Field of view 356x356 mm; Computed tomography; Abdomen
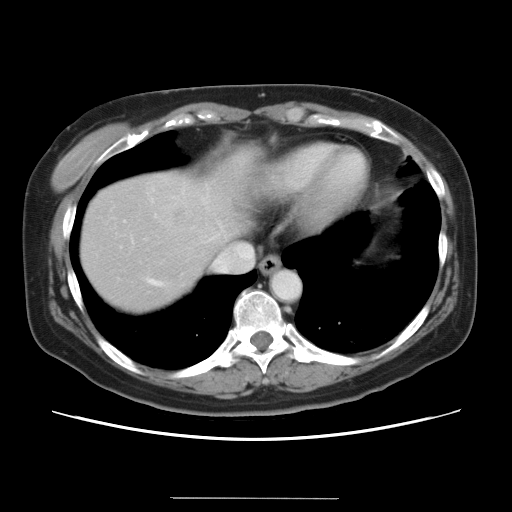
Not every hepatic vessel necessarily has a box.
3 hepatic vessel regions are located at region(148, 279, 162, 285); region(215, 247, 253, 272); region(212, 237, 214, 238). The liver tumor is at region(172, 207, 206, 224).